MR, Slice index 39, Field of view 400 mm wide, 1.37 mm slice spacing, Heart 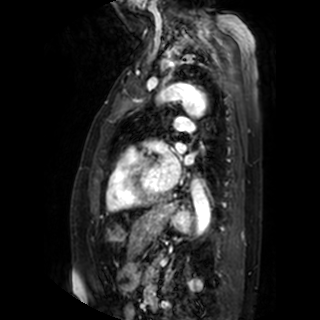

Annotated regions:
* left atrium: rect(185, 155, 192, 164); rect(160, 153, 180, 185); rect(176, 143, 185, 152)